Liver; CT slice

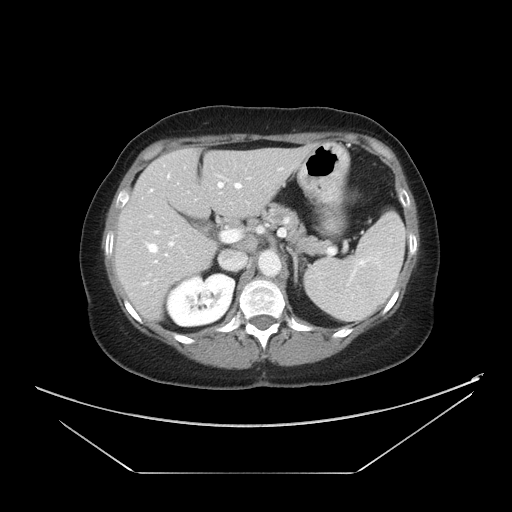 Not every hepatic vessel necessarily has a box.
{"hepatic_vessel": ["left=169, top=237, right=173, bottom=245", "left=155, top=231, right=158, bottom=233", "left=223, top=231, right=237, bottom=240", "left=147, top=244, right=157, bottom=252", "left=247, top=178, right=250, bottom=178", "left=235, top=183, right=240, bottom=188", "left=220, top=253, right=245, bottom=267", "left=280, top=168, right=282, bottom=169", "left=168, top=175, right=169, bottom=177", "left=150, top=189, right=152, bottom=191", "left=143, top=283, right=146, bottom=284", "left=218, top=175, right=226, bottom=187", "left=149, top=215, right=151, bottom=217", "left=165, top=254, right=167, bottom=255"]}